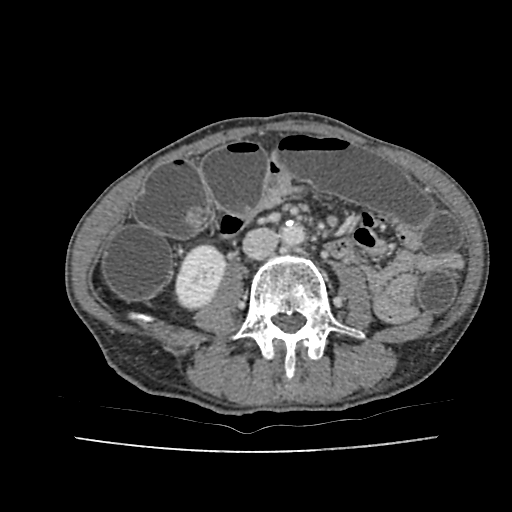 Abdomen, CT scan slice, Image size 512x512
The kidney appears at <box>177,246,225,306</box>.